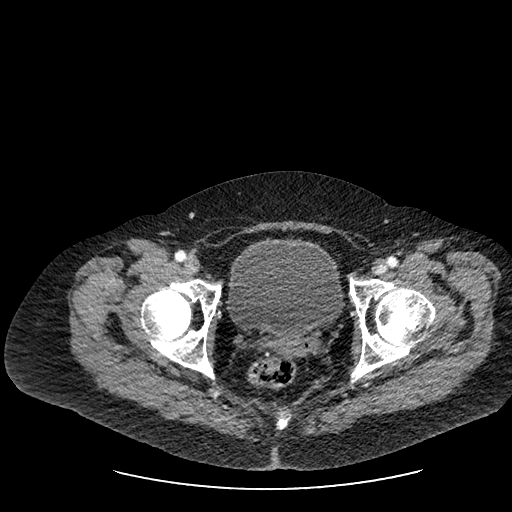

Lower abdomen; Computed tomography

Urinary bladder: {"x1": 226, "y1": 242, "x2": 342, "y2": 337}.